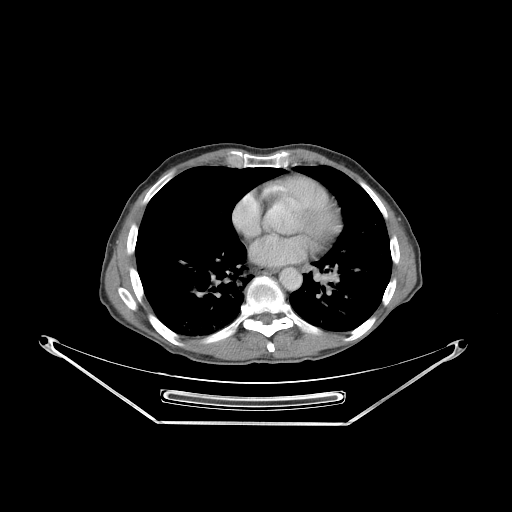

CT slice. Image size 512x512. lung: {"x1": 290, "y1": 166, "x2": 391, "y2": 331}, {"x1": 135, "y1": 166, "x2": 283, "y2": 336} | bone: {"x1": 244, "y1": 152, "x2": 286, "y2": 167}, {"x1": 267, "y1": 343, "x2": 274, "y2": 351}, {"x1": 146, "y1": 310, "x2": 181, "y2": 344}, {"x1": 383, "y1": 280, "x2": 395, "y2": 304}, {"x1": 127, "y1": 225, "x2": 137, "y2": 253}, {"x1": 204, "y1": 276, "x2": 318, "y2": 342}, {"x1": 130, "y1": 269, "x2": 142, "y2": 301}, {"x1": 144, "y1": 175, "x2": 169, "y2": 202}, {"x1": 118, "y1": 288, "x2": 135, "y2": 309}, {"x1": 362, "y1": 185, "x2": 386, "y2": 216}, {"x1": 390, "y1": 236, "x2": 399, "y2": 262}, {"x1": 346, "y1": 318, "x2": 374, "y2": 340}